512x512, CT image

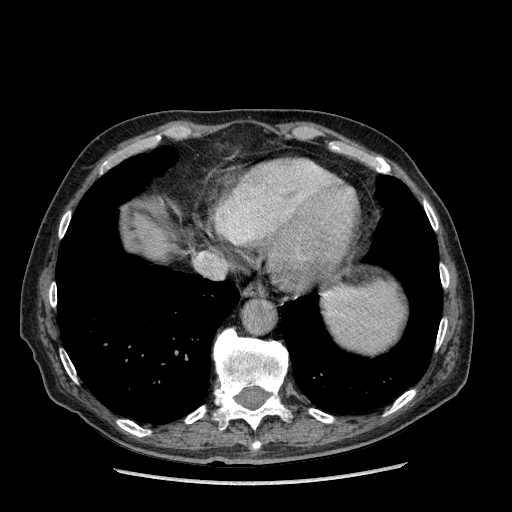

The liver appears at (135, 215, 176, 257).